Image size 512x512; Image width 328 mm; CT; Liver; Slice index 337 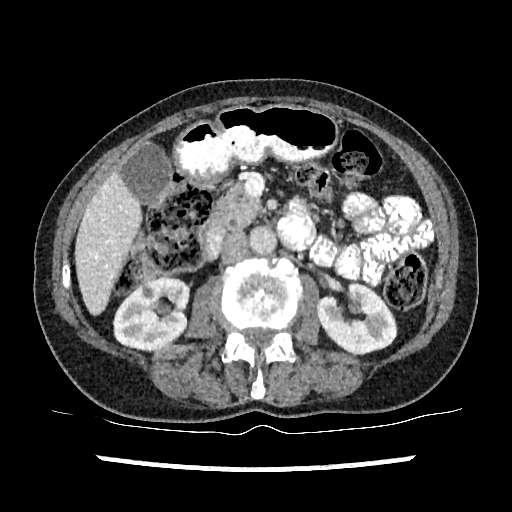 The liver appears at l=76, t=173, r=141, b=314. 2 kidney regions are located at l=318, t=284, r=395, b=352; l=114, t=279, r=188, b=349.